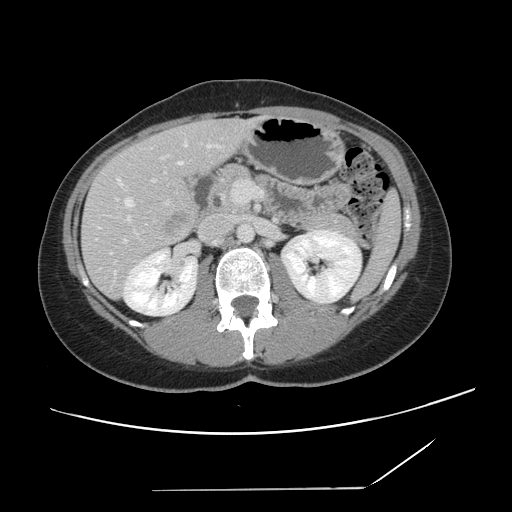
Liver. 512x512 px. CT scan slice.

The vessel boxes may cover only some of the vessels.
Liver tumor: bounding box 168, 217, 183, 225.
Hepatic vessel: bounding box 127, 216, 130, 220; 98, 227, 100, 228; 125, 199, 133, 206; 116, 198, 117, 200; 165, 201, 168, 204; 114, 272, 115, 275; 207, 144, 217, 147; 160, 156, 164, 159; 178, 162, 182, 164; 152, 179, 155, 181; 185, 141, 186, 146; 110, 252, 112, 253; 124, 240, 126, 242; 117, 177, 121, 185.